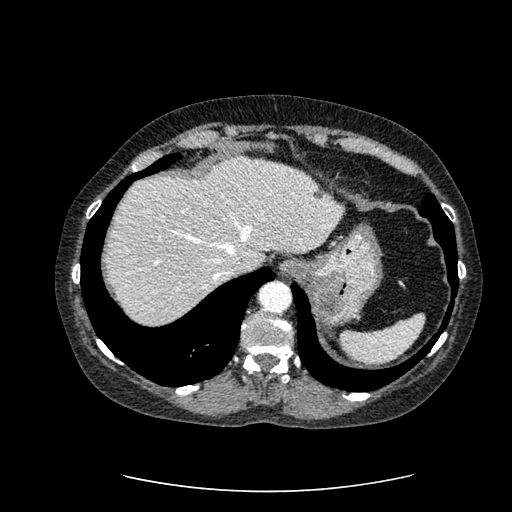

Abdomen. CT scan slice.
The liver is located at bbox=[107, 157, 341, 324]. The hepatic lesion lies within bbox=[314, 189, 322, 198].